CT
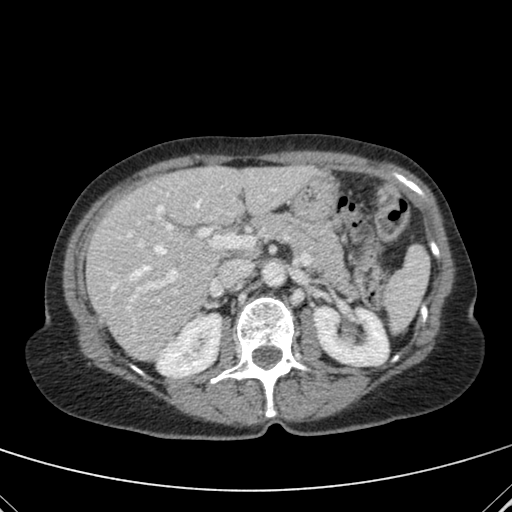

Segmented structures:
- kidney: box(158, 315, 220, 375); box(315, 308, 388, 364)
- liver: box(86, 166, 315, 360)